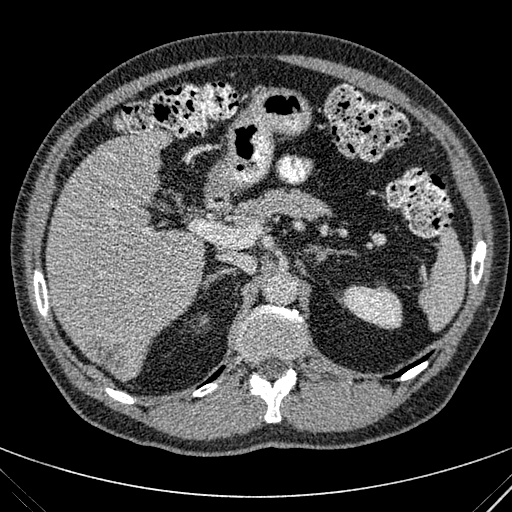 CT image.
<segmentation>
  <liver>[46, 131, 201, 378]</liver>
  <hepatic_lesion>[83, 334, 132, 374]</hepatic_lesion>
  <kidney>[343, 286, 401, 328]</kidney>
</segmentation>